Image width 451 mm, 512x512, Slice 56/100, CT image
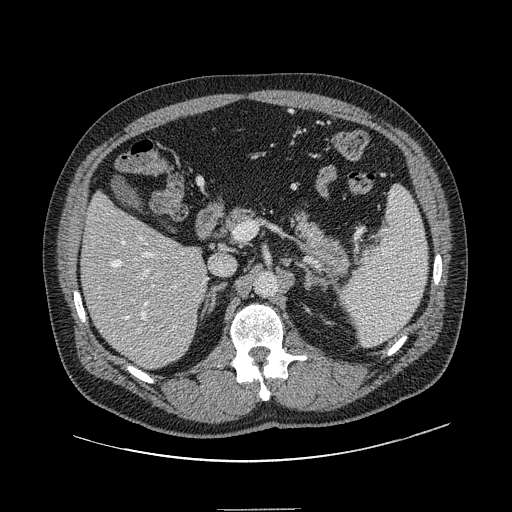

2 pancreas regions appear at rect(224, 208, 253, 232); rect(291, 213, 349, 277). The pancreatic tumor lies within rect(315, 241, 341, 270).